FLAIR MR.
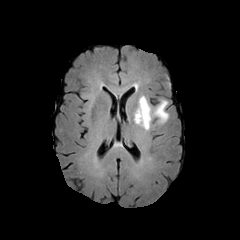
T1-weighted MR image.
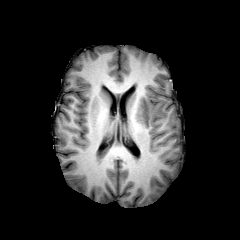
Post-contrast T1-weighted magnetic resonance.
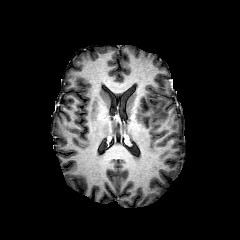
T2-weighted MR image.
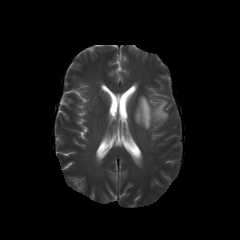
<segmentation>
  <edema>(134, 95, 169, 129)</edema>
</segmentation>